FLAIR MRI.
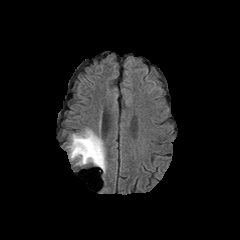
T1-weighted magnetic resonance.
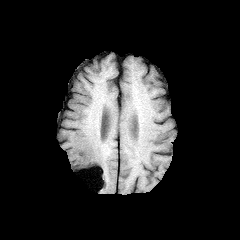
Post-contrast T1-weighted MR image.
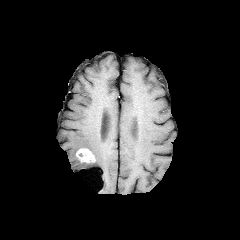
T2-weighted MRI.
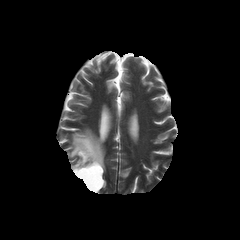
240x240 px.
Non-enhancing tumor core = 88, 152, 102, 169.
Enhancing tumor = 76, 148, 95, 163.
Edema = 67, 127, 107, 173.